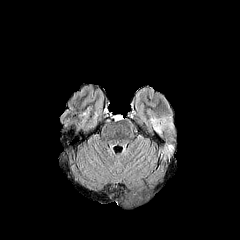
FLAIR MR image.
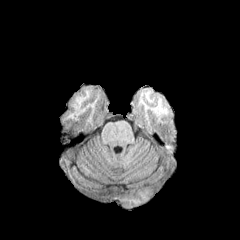
Same slice, T1-weighted magnetic resonance.
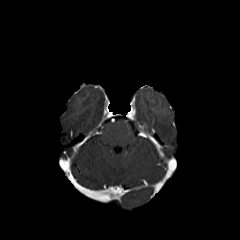
Post-contrast T1-weighted magnetic resonance.
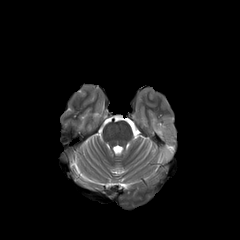
T2-weighted MR image.
Brain
Edema — <bbox>160, 135, 174, 158</bbox>, <bbox>150, 119, 172, 134</bbox>.